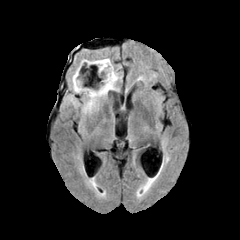
FLAIR MR.
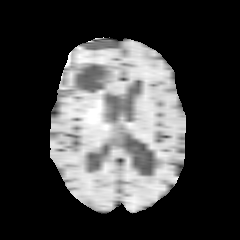
T1-weighted MR of the same slice.
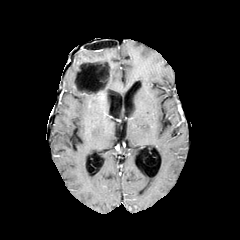
Post-contrast T1-weighted MR.
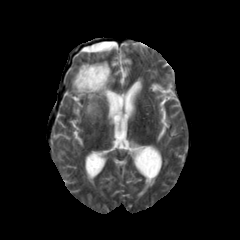
T2-weighted magnetic resonance.
Edema at [67, 56, 121, 114].
Non-enhancing tumor core at [86, 66, 108, 87], [76, 78, 84, 88].